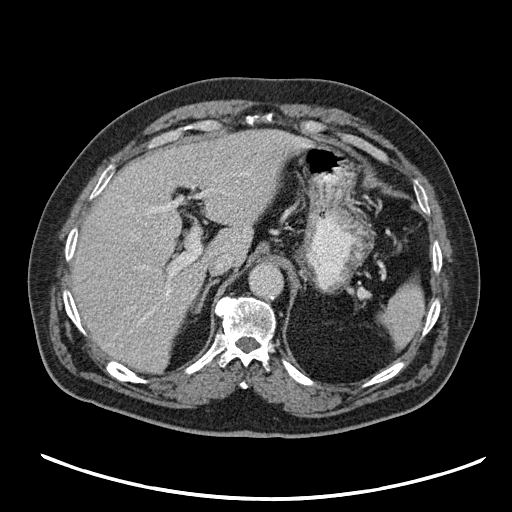
Abdomen. CT slice.

spleen: rect(381, 284, 423, 348)